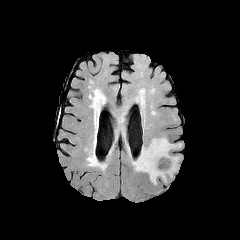
FLAIR MR image.
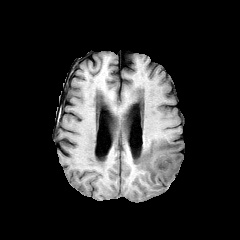
T1-weighted MR image.
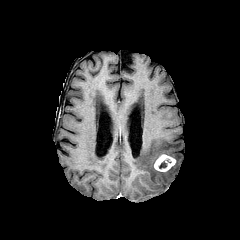
Post-contrast T1-weighted MRI.
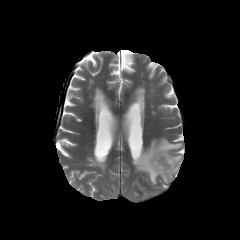
T2-weighted magnetic resonance.
Segmented structures:
• enhancing tumor: [x1=153, y1=153, x2=176, y2=172]
• edema: [x1=132, y1=138, x2=181, y2=184]